FLAIR MRI.
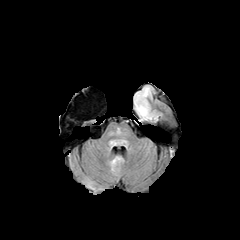
T1-weighted MR image.
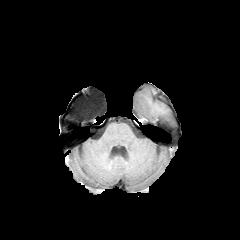
Post-contrast T1-weighted magnetic resonance.
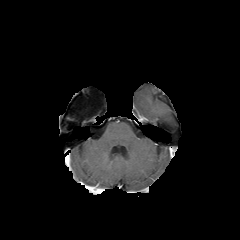
T2-weighted magnetic resonance.
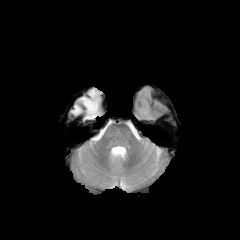
edema:
  - 138, 106, 149, 119